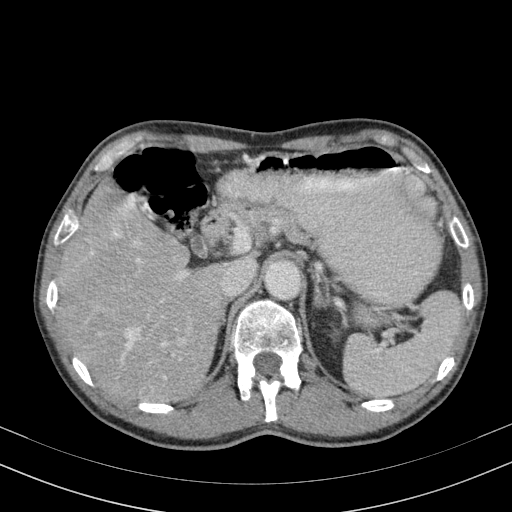 Image size 512x512 | CT image | Liver
2 liver regions are bounded by [58, 175, 257, 408], [232, 240, 250, 253].